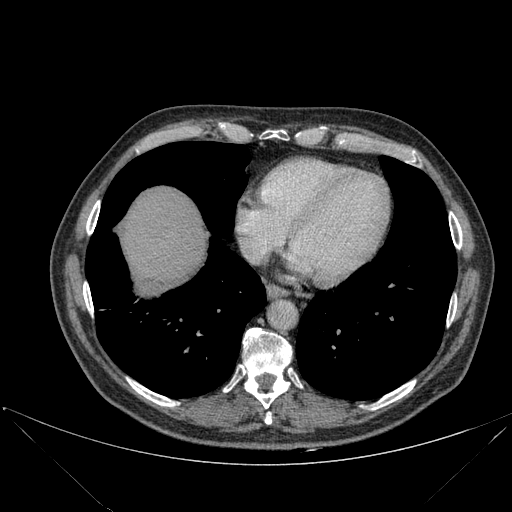

Liver, Image size 512x512, CT
9 bone regions are bounded by [86,201,99,234], [83,282,93,314], [371,380,415,409], [447,295,456,326], [240,328,291,408], [449,212,461,248], [126,378,175,406], [264,412,271,424], [265,130,285,138]. The liver is bounded by [118,187,208,280]. 2 lung regions appear at [85,141,265,397], [296,156,456,399].